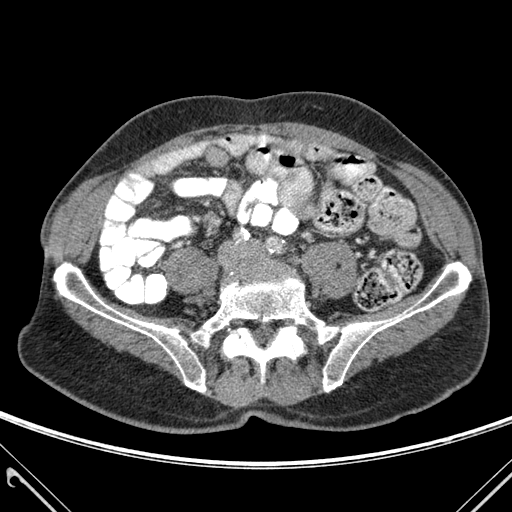

CT slice
4 bone regions are bounded by x1=223, y1=326, x2=302, y2=375; x1=54, y1=263, x2=205, y2=391; x1=191, y1=272, x2=338, y2=345; x1=323, y1=262, x2=470, y2=391.